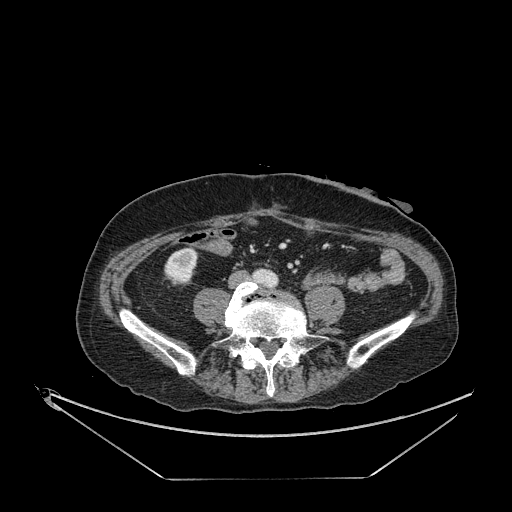

CT | 512x512 px | Abdomen
* kidney: left=165, top=248, right=196, bottom=282